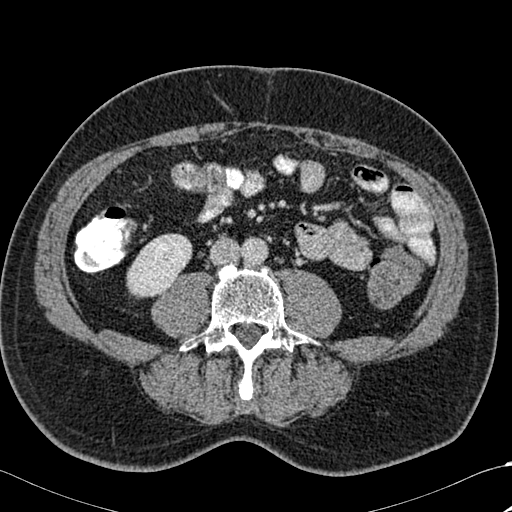 CT slice
Annotated regions:
- bone: rect(182, 264, 311, 400)
- kidney: rect(128, 234, 191, 295)